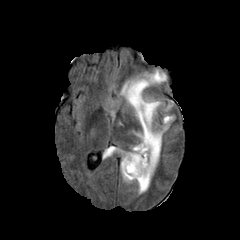
FLAIR MRI.
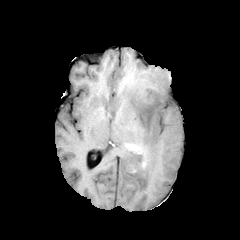
T1-weighted MRI.
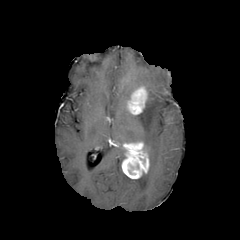
Post-contrast T1-weighted MR image of the same slice.
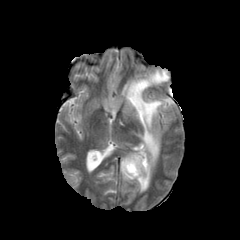
T2-weighted MR.
<segmentation>
  <enhancing_tumor>[129,87,145,113], [122,143,148,178]</enhancing_tumor>
  <edema>[120,70,167,102], [120,94,175,192]</edema>
</segmentation>